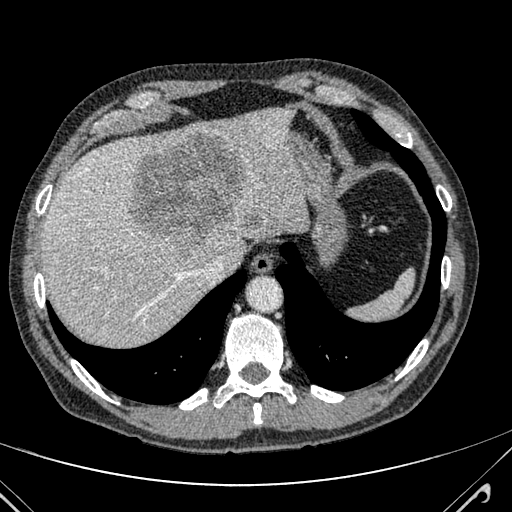 Computed tomography; Abdomen

focal_liver_lesion:
  - x1=131 y1=132 x2=247 y2=251
  - x1=244 y1=213 x2=262 y2=228
liver:
  - x1=42 y1=109 x2=307 y2=344